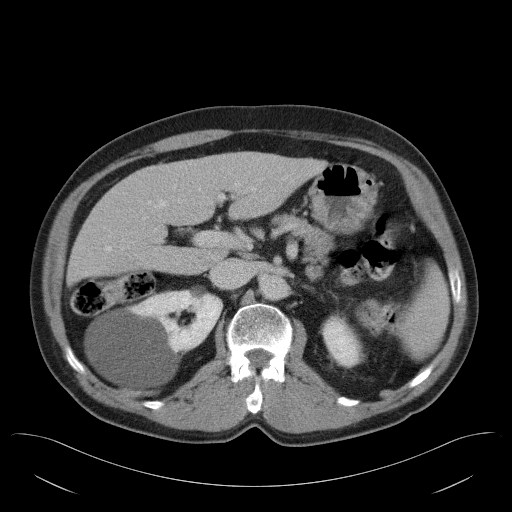

CT image

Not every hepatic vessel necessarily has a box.
Annotated regions:
* hepatic vessel: box=[248, 187, 255, 190]; box=[160, 201, 165, 205]; box=[147, 201, 150, 204]; box=[106, 247, 110, 250]; box=[234, 182, 240, 186]